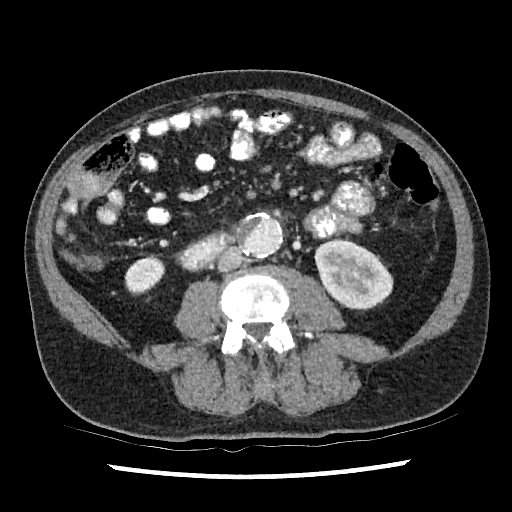 Computed tomography.
{"kidney": ["(left=125, top=258, right=163, bottom=291)", "(left=316, top=241, right=392, bottom=308)"]}